512x512, Image width 380 mm, Slice 381/871, CT, Abdomen

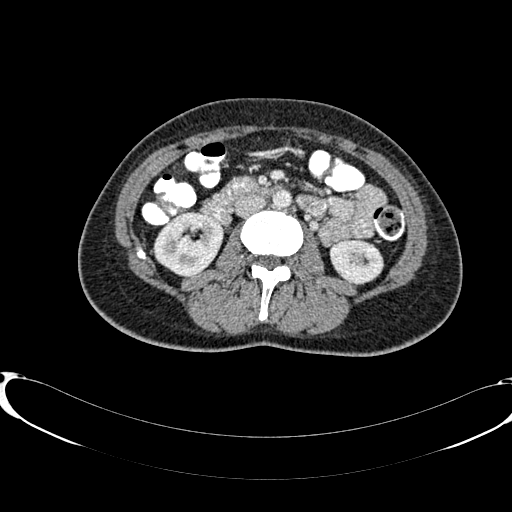 Kidney: bounding box rect(155, 214, 221, 275); rect(331, 241, 381, 282).